Computed tomography
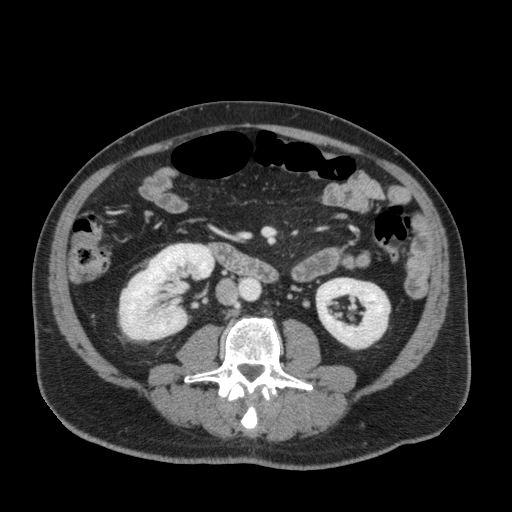

* kidney: {"x1": 316, "y1": 278, "x2": 389, "y2": 347}, {"x1": 120, "y1": 244, "x2": 213, "y2": 339}